CT image. Slice index 36. 512x512 px. Abdomen.
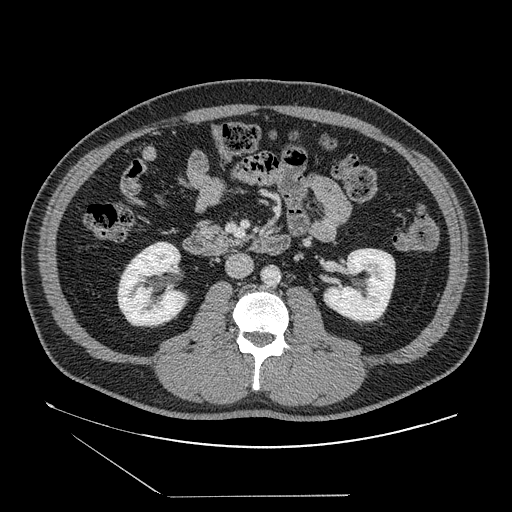

{"pancreas": [{"x1": 191, "y1": 218, "x2": 240, "y2": 255}]}